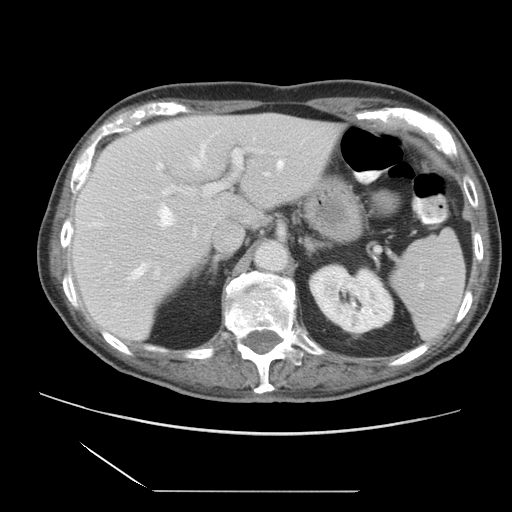

Computed tomography
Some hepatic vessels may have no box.
hepatic vessel: box=[128, 262, 148, 285]; box=[202, 183, 225, 196]; box=[266, 173, 269, 175]; box=[157, 203, 175, 228]; box=[277, 160, 283, 167]; box=[156, 164, 163, 169]; box=[92, 222, 102, 226]; box=[259, 151, 262, 151]; box=[192, 145, 205, 166]; box=[162, 184, 195, 195]; box=[232, 149, 242, 168]